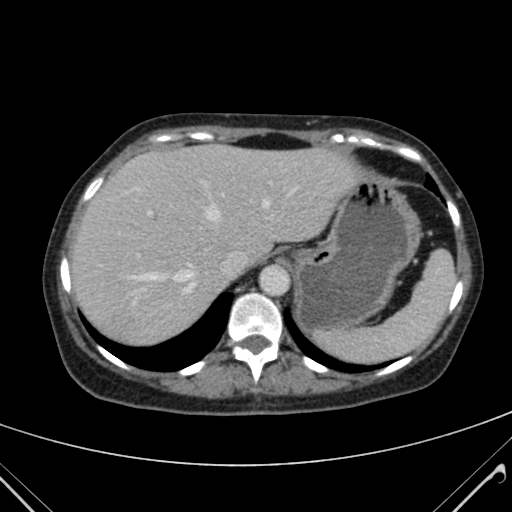 Liver, CT scan slice
Annotated regions:
* liver: x1=72 y1=145 x2=348 y2=344